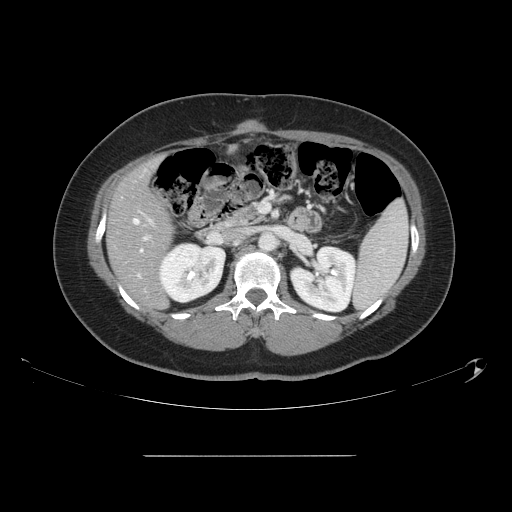

Computed tomography; Abdomen

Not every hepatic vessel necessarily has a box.
hepatic vessel: <box>133,219,138,223</box>, <box>140,250,142,251</box>, <box>143,237,146,239</box>